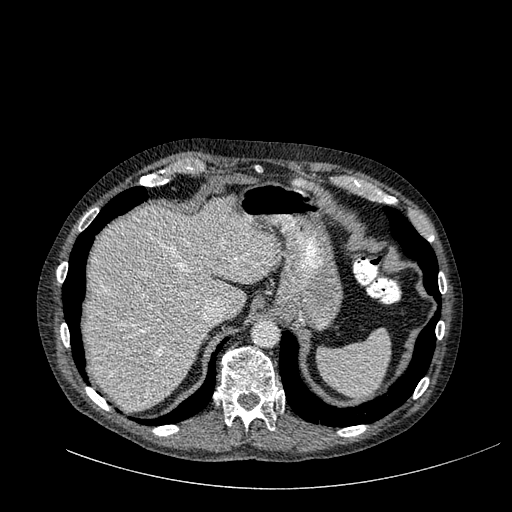

CT slice
- liver: 85:197:278:409